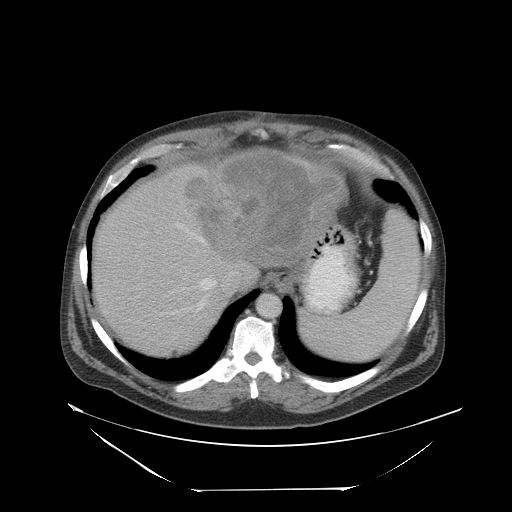 CT | Image size 512x512
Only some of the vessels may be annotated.
<segmentation>
  <hepatic_vessel>(196, 295, 207, 311), (199, 278, 216, 290), (175, 223, 202, 243)</hepatic_vessel>
  <liver_tumor>(183, 152, 338, 260)</liver_tumor>
</segmentation>